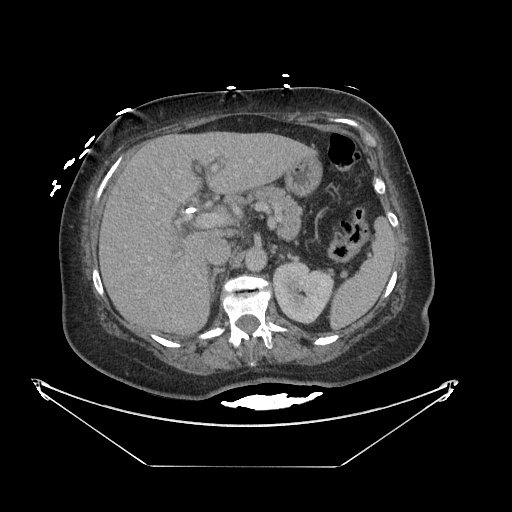
CT scan slice
<segmentation>
  <pancreas>l=255, t=188, r=301, b=240</pancreas>
</segmentation>